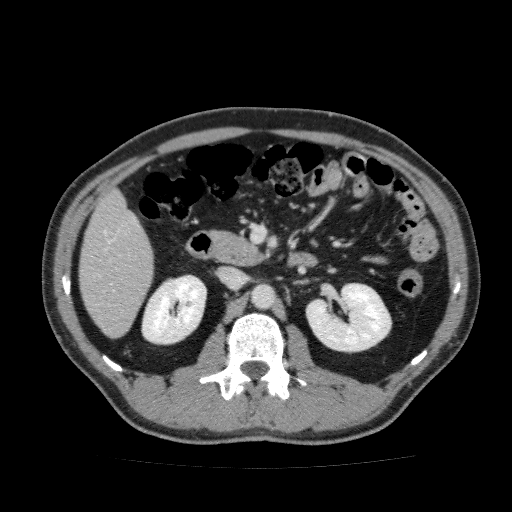
Liver; CT slice; 512x512 px
{
  "liver": [
    "bbox(78, 188, 155, 338)"
  ],
  "kidney": [
    "bbox(306, 283, 390, 351)",
    "bbox(142, 276, 206, 343)"
  ]
}